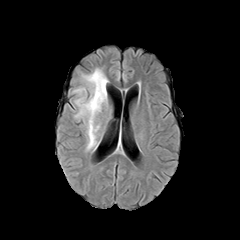
FLAIR MR image.
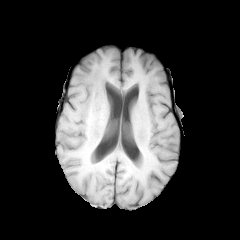
T1-weighted MR image.
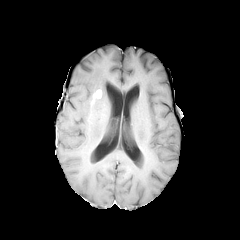
Same slice, post-contrast T1-weighted magnetic resonance.
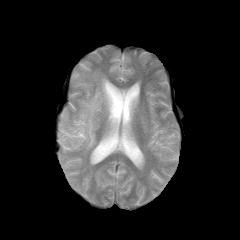
T2-weighted MR image.
Image size 240x240.
edema:
  - left=74, top=68, right=109, bottom=150
enhancing_tumor:
  - left=91, top=89, right=102, bottom=104